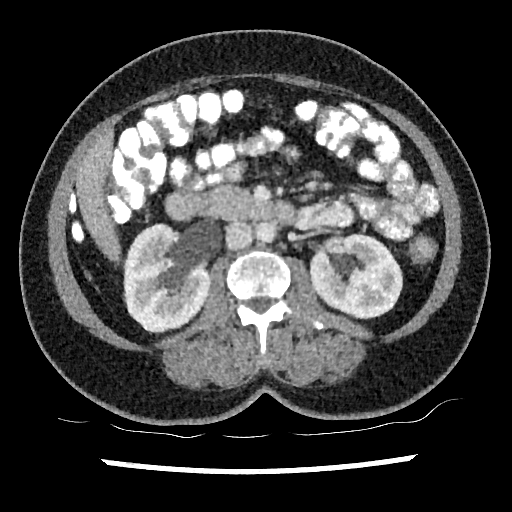 CT slice. Liver.

Segmented structures:
• kidney: bbox=[125, 225, 209, 331]; bbox=[311, 235, 401, 317]
• liver: bbox=[77, 132, 117, 258]